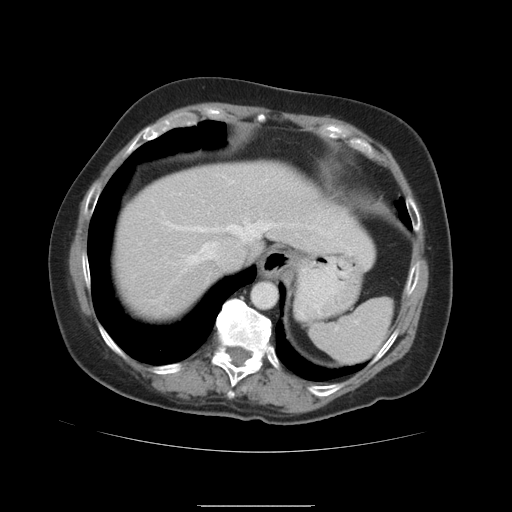
Abdomen; Computed tomography

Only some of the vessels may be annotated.
hepatic_vessel:
  - [185, 241, 228, 266]
  - [164, 219, 329, 247]
  - [219, 175, 233, 184]